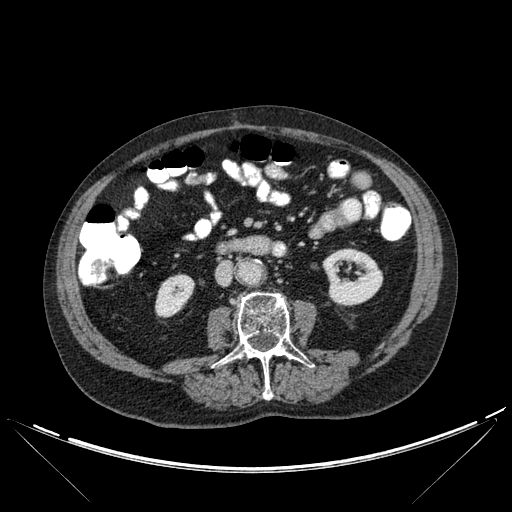

CT. Abdomen. The bone is bounded by 222,292,293,399. 2 kidney regions are located at 155,275,194,316; 323,249,382,304.